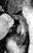

Medial temporal lobe; Magnetic resonance
{"posterior_hippocampus": ["(13, 21, 27, 45)"], "anterior_hippocampus": ["(9, 12, 24, 20)"]}